CT | Liver
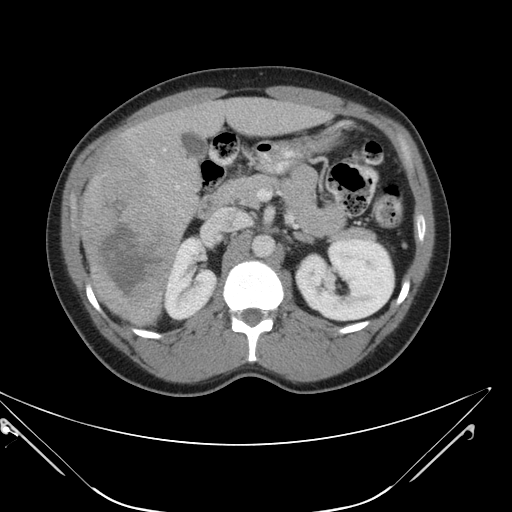

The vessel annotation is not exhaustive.
* liver tumor: box(82, 138, 178, 323)
* hepatic vessel: box(176, 185, 178, 188); box(151, 160, 153, 161); box(201, 208, 243, 233)